CT slice; Slice 139 of 537

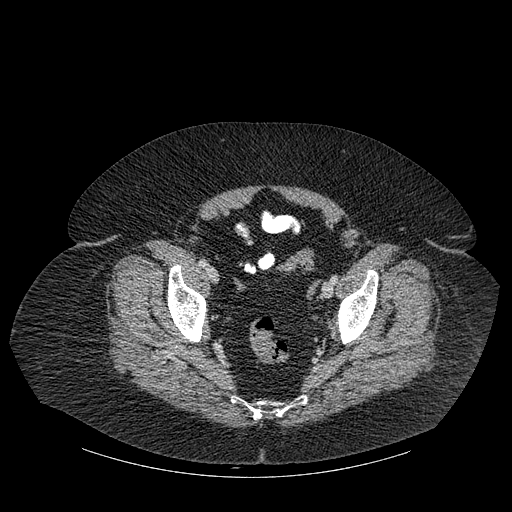
bone: 231 395 307 419, 168 265 205 341, 338 270 378 343